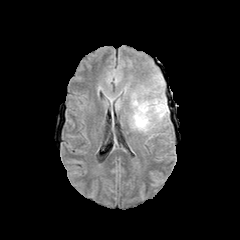
FLAIR magnetic resonance.
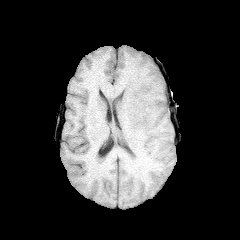
T1-weighted MR of the same slice.
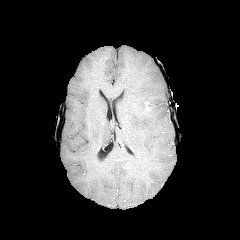
Same slice, post-contrast T1-weighted MR image.
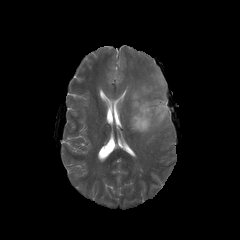
T2-weighted MR.
Brain
Annotated regions:
• enhancing tumor: l=134, t=102, r=152, b=115
• non-enhancing tumor core: l=134, t=100, r=147, b=111
• edema: l=129, t=88, r=169, b=132